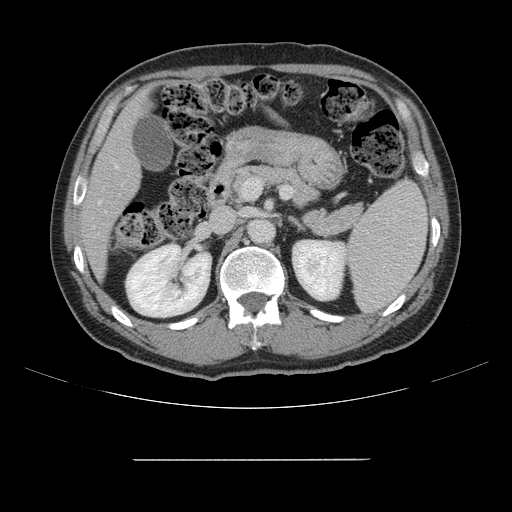
Computed tomography
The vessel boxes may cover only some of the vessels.
2 hepatic vessel regions are located at box=[116, 166, 117, 168]; box=[99, 201, 100, 203].